FLAIR MR image.
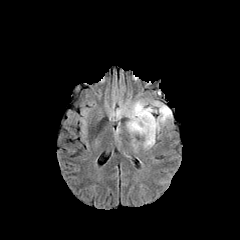
T1-weighted MR image.
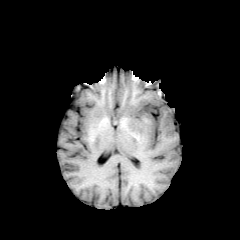
Post-contrast T1-weighted MRI.
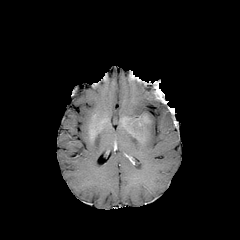
T2-weighted magnetic resonance.
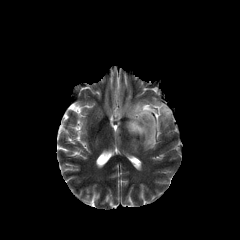
Brain
{
  "edema": [
    "[122,97,172,149]"
  ]
}